Liver. Computed tomography.
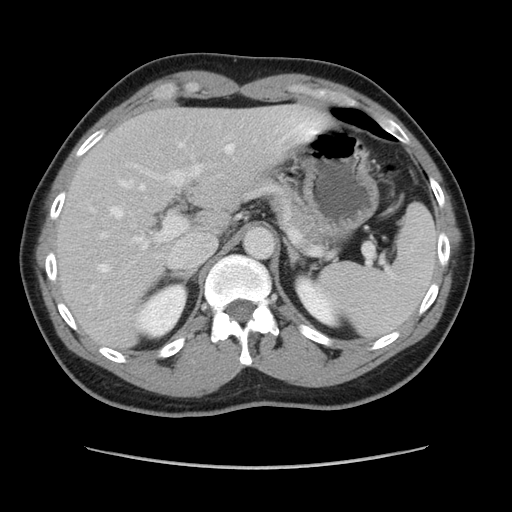 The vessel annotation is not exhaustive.
13 hepatic vessel regions appear at 132:154:204:185, 92:286:94:288, 100:233:108:238, 216:174:222:176, 225:144:234:158, 99:297:101:307, 111:206:122:217, 119:180:133:187, 179:142:184:146, 157:215:186:240, 133:237:146:248, 140:184:144:189, 98:264:110:272.